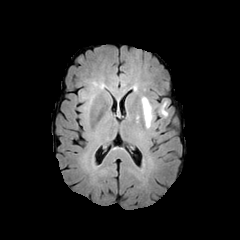
FLAIR MR.
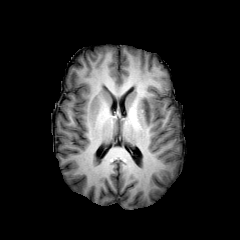
Same slice, T1-weighted MRI.
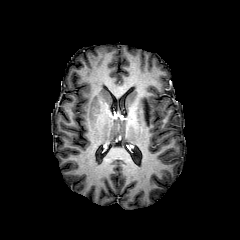
Same slice, post-contrast T1-weighted magnetic resonance.
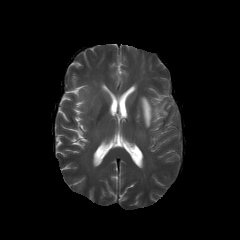
T2-weighted MRI.
Head
<segmentation>
  <edema>{"x1": 137, "y1": 96, "x2": 153, "y2": 128}, {"x1": 154, "y1": 100, "x2": 167, "y2": 117}</edema>
</segmentation>